Slice index 121, CT image, Image width 432 mm

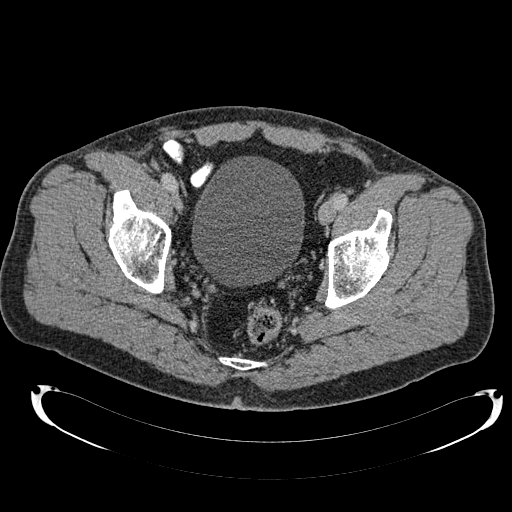 Urinary bladder = (x1=191, y1=156, x2=304, y2=285).